512x512. Slice 161/689. Field of view 360x360 mm. CT.
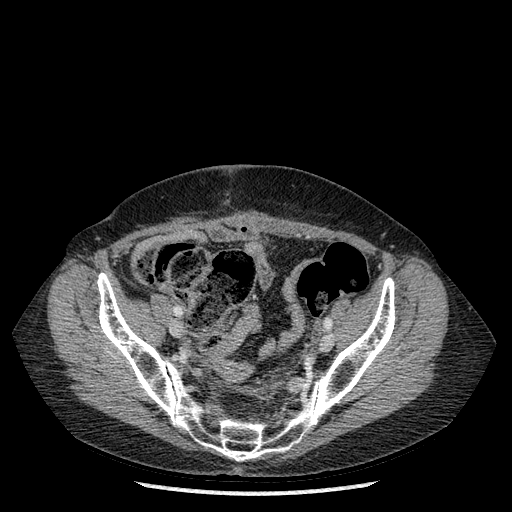

Bone — 97:272:395:461.